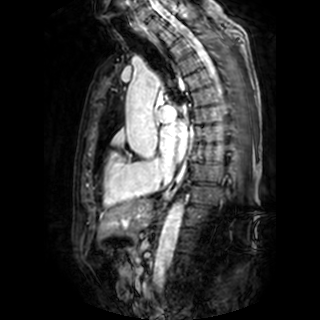 MR image

<segmentation>
  <left_atrium>x1=160 y1=121 x2=187 y2=163</left_atrium>
</segmentation>